240x240
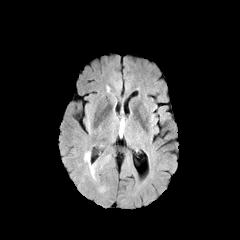
FLAIR MR image.
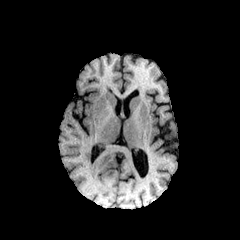
T1-weighted MR of the same slice.
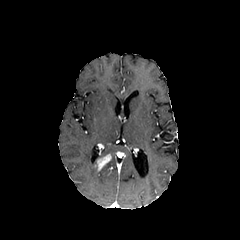
Post-contrast T1-weighted MR.
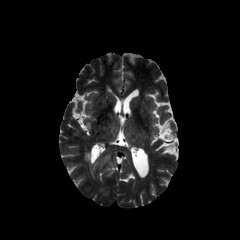
T2-weighted MR of the same slice.
The edema is located at box=[83, 150, 97, 180]. The enhancing tumor appears at box=[96, 153, 111, 171].